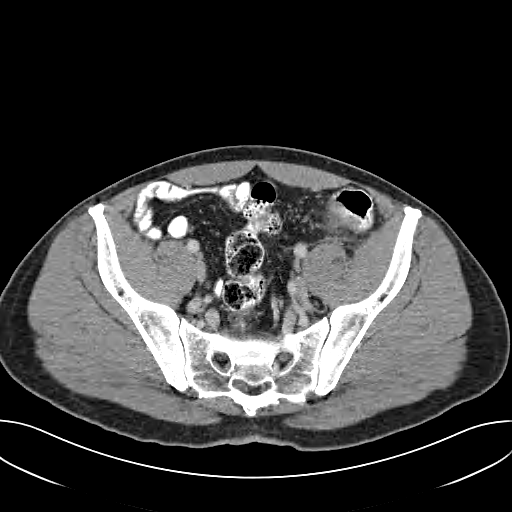 CT
The colon tumor appears at (x1=327, y1=201, x2=360, y2=227).